Slice 313/463, CT image, 512x512 px 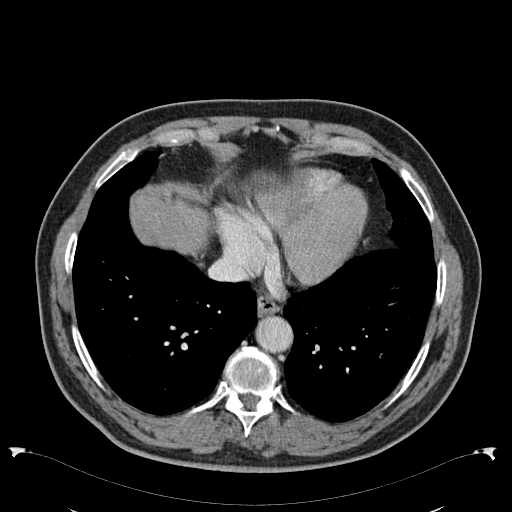 <segmentation>
  <liver>x1=132, y1=192, x2=207, y2=251</liver>
</segmentation>